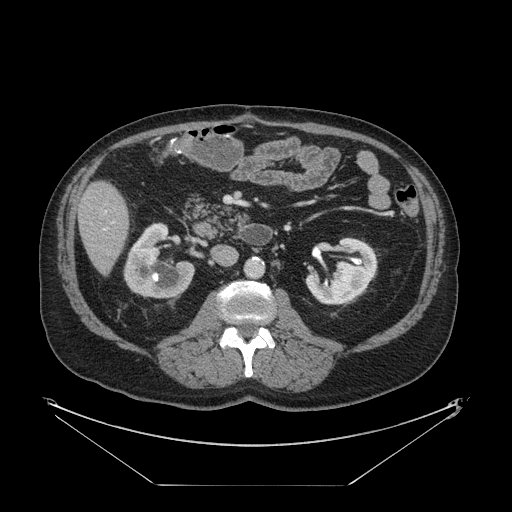
Abdomen; CT image
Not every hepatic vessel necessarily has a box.
<segmentation>
  <hepatic_vessel>[112, 221, 113, 222]</hepatic_vessel>
</segmentation>